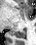 MRI slice

Posterior hippocampus — (x1=11, y1=30, x2=25, y2=37).